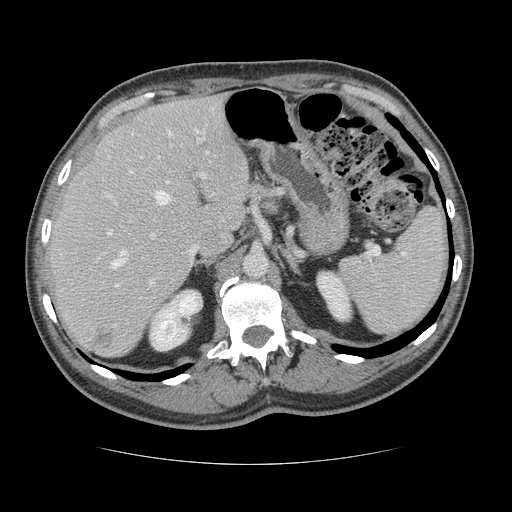
CT, Abdomen, Image size 512x512

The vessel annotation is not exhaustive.
liver tumor: (95, 328, 113, 347) | [15/18] hepatic vessel: (168, 130, 171, 135), (150, 233, 154, 237), (189, 244, 194, 253), (116, 284, 118, 285), (155, 191, 169, 204), (200, 173, 205, 177), (195, 128, 204, 140), (111, 251, 126, 266), (114, 202, 117, 204), (107, 230, 110, 233), (104, 192, 111, 197), (170, 144, 171, 145), (167, 180, 168, 182), (149, 279, 153, 285), (206, 151, 208, 152)